Field of view 487 mm wide, 4.00 mm slice spacing; CT image; Slice index 87 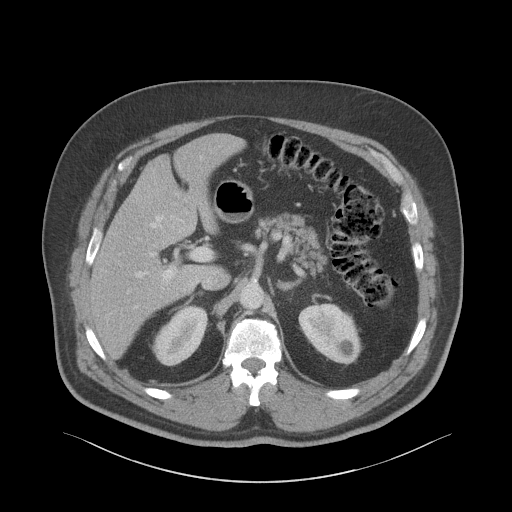

<segmentation>
  <liver>{"x1": 92, "y1": 134, "x2": 237, "y2": 350}</liver>
  <kidney>{"x1": 154, "y1": 307, "x2": 206, "y2": 363}, {"x1": 300, "y1": 306, "x2": 359, "y2": 362}</kidney>
</segmentation>